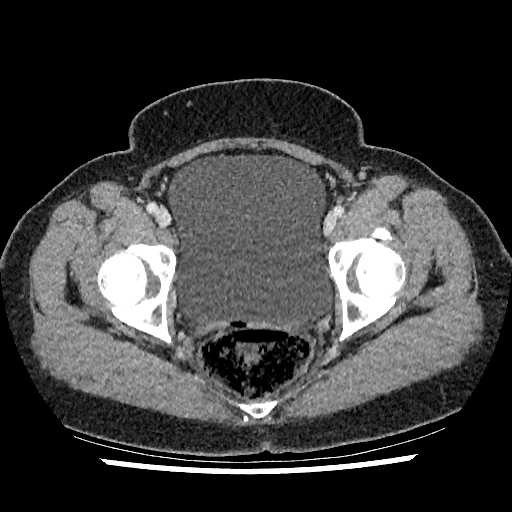

CT scan slice, Pelvis

{
  "urinary_bladder": [
    "[168,155,333,333]"
  ]
}